CT, Image width 434 mm
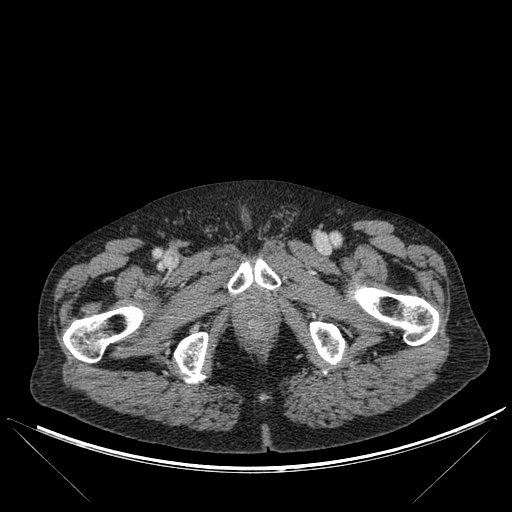
bone:
  - x1=228 y1=259 x2=280 y2=294
  - x1=351 y1=286 x2=439 y2=345
  - x1=174 y1=332 x2=208 y2=383
  - x1=62 y1=306 x2=143 y2=362
  - x1=310 y1=321 x2=344 y2=366